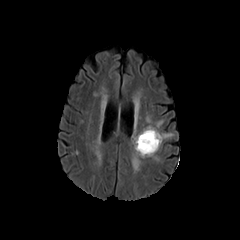
FLAIR MR.
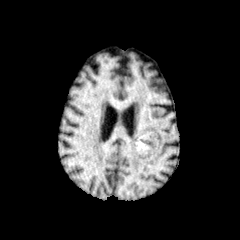
Same slice, T1-weighted magnetic resonance.
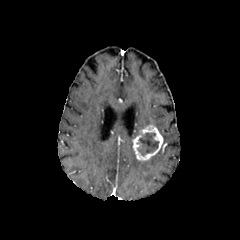
Post-contrast T1-weighted MR.
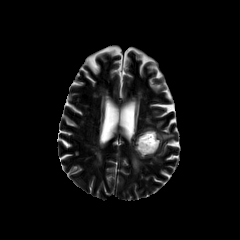
Same slice, T2-weighted MR.
Brain.
non-enhancing_tumor_core:
  - [135,132,159,156]
edema:
  - [131,149,142,173]
  - [161,133,173,140]
enhancing_tumor:
  - [132,123,163,161]